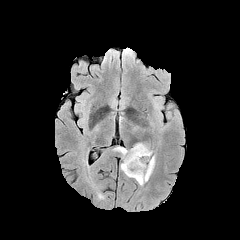
FLAIR MRI.
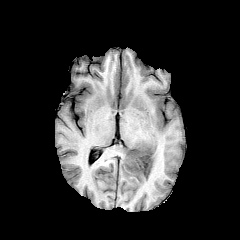
T1-weighted MR of the same slice.
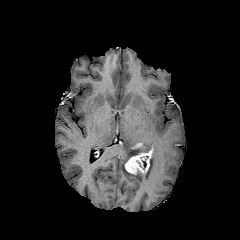
Post-contrast T1-weighted magnetic resonance.
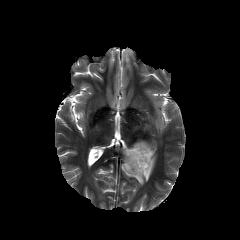
T2-weighted magnetic resonance of the same slice.
Brain.
Segmented structures:
* edema: region(112, 146, 155, 185); region(133, 142, 151, 149)
* non-enhancing tumor core: region(136, 155, 148, 170); region(132, 146, 150, 156)
* enhancing tumor: region(125, 148, 152, 173)